FLAIR MR image.
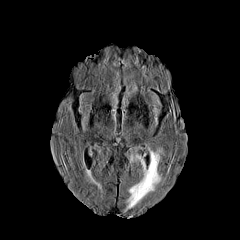
T1-weighted MR image.
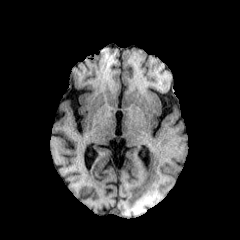
Post-contrast T1-weighted magnetic resonance.
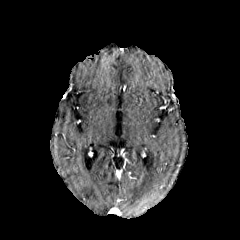
T2-weighted MRI.
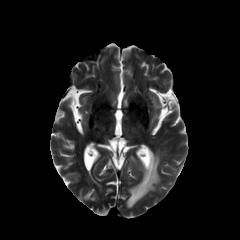
Brain, Image size 240x240
<segmentation>
  <edema>(126,151,161,210)</edema>
</segmentation>